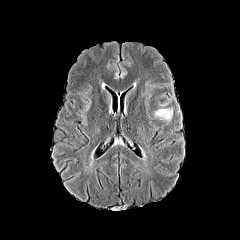
FLAIR MRI.
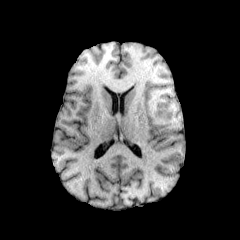
Same slice, T1-weighted MR image.
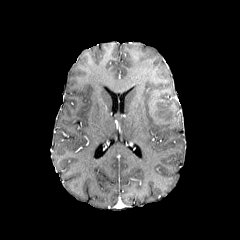
Post-contrast T1-weighted magnetic resonance of the same slice.
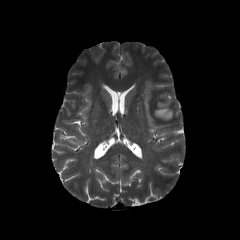
T2-weighted magnetic resonance.
Findings:
• edema: [153, 102, 172, 121]